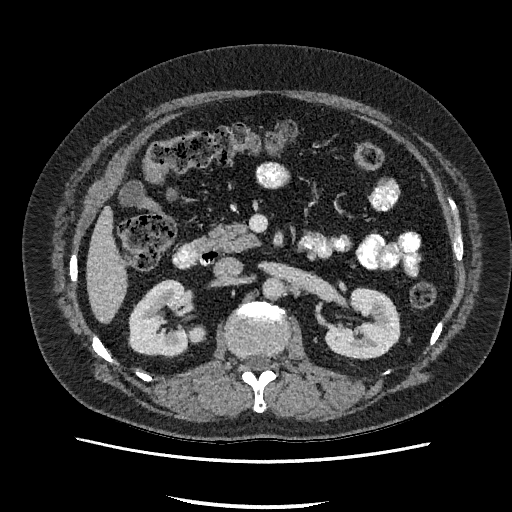
CT.

Kidney at <bbox>190, 329, 202, 340</bbox>, <bbox>326, 289, 398, 357</bbox>, <bbox>130, 281, 188, 354</bbox>.
Liver at <bbox>87, 207, 127, 322</bbox>.